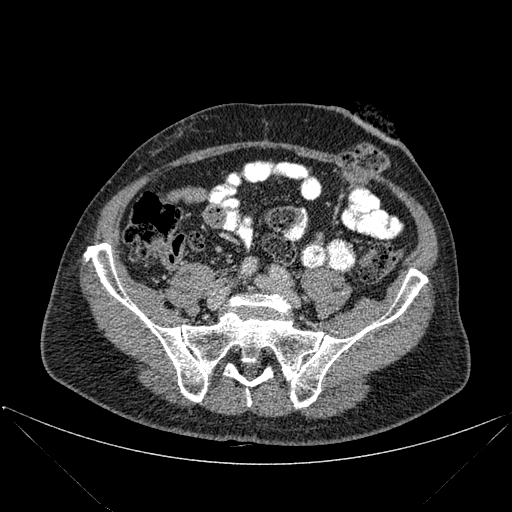 CT image | 512x512
bone:
  - (84,243,427,407)
  - (242,356,255,361)
  - (224,363,272,406)